MR | Slice index 31 | Image size 37x48 | Medial temporal lobe
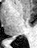 posterior hippocampus: (left=12, top=38, right=13, bottom=39)